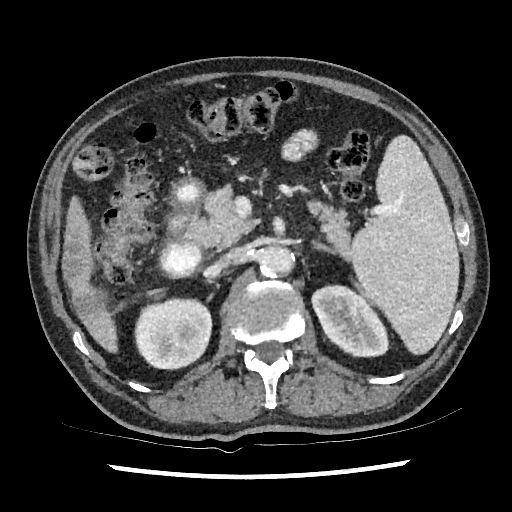 Liver; CT
2 kidney regions appear at (312,286,387,356), (135,299,211,368). 3 liver regions are located at (69,272,105,302), (65,199,92,271), (83,309,116,349). 2 liver lesion regions are located at (73,292,105,329), (63,229,91,284).